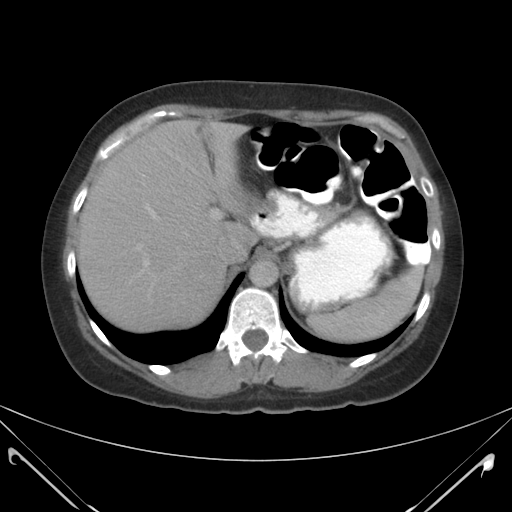 CT slice | 512x512
Annotated regions:
- spleen: [310, 268, 420, 343]